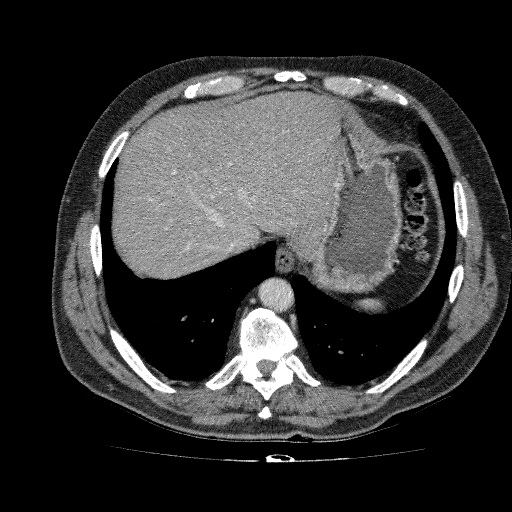
CT image | 512x512 px
The liver lies within x1=112 y1=91 x2=338 y2=279.